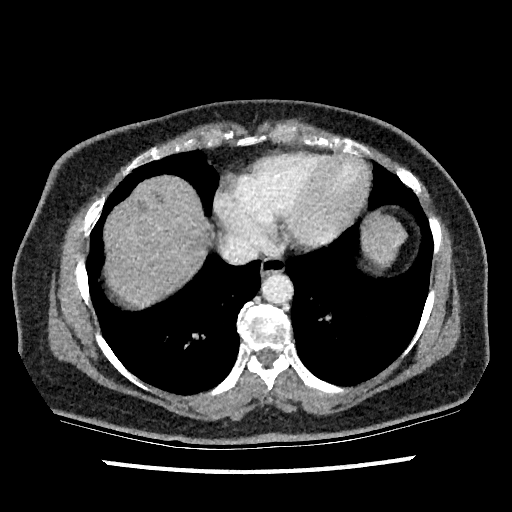 CT
<segmentation>
  <liver>box=[104, 176, 207, 307]; box=[363, 216, 406, 263]</liver>
  <focal_liver_lesion>box=[152, 192, 162, 203]; box=[138, 200, 149, 213]</focal_liver_lesion>
</segmentation>